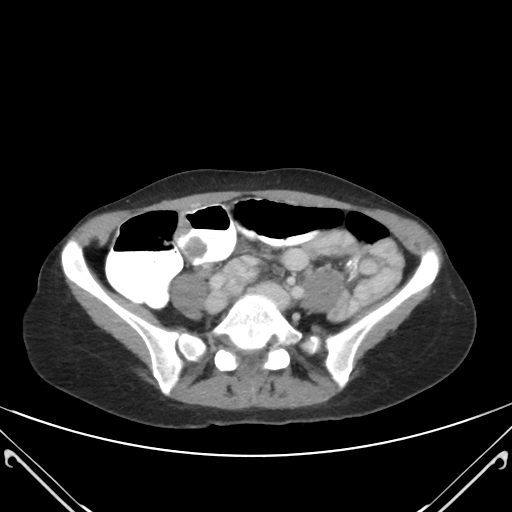
512x512 px; CT
Annotated regions:
- colon tumor: 177:219:191:238, 183:236:206:260